CT image | Image width 373 mm | Abdomen
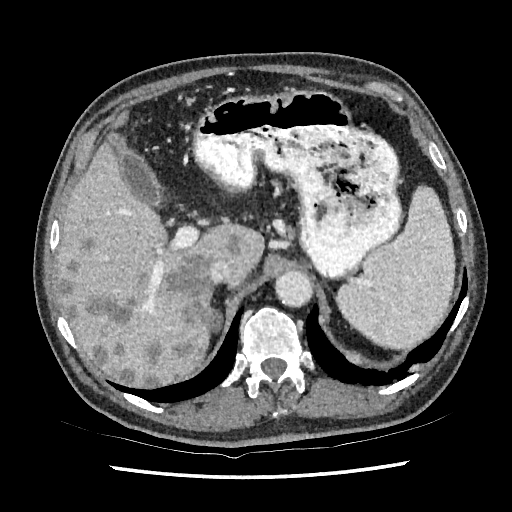 Liver at <box>56,127,262,385</box>.
Liver lesion at <box>66,259,79,273</box>, <box>77,237,95,253</box>, <box>227,235,242,254</box>, <box>93,343,124,366</box>, <box>173,338,201,357</box>, <box>166,252,213,327</box>, <box>59,279,71,296</box>, <box>143,342,162,367</box>, <box>85,295,136,325</box>, <box>63,304,78,322</box>, <box>114,368,134,383</box>.